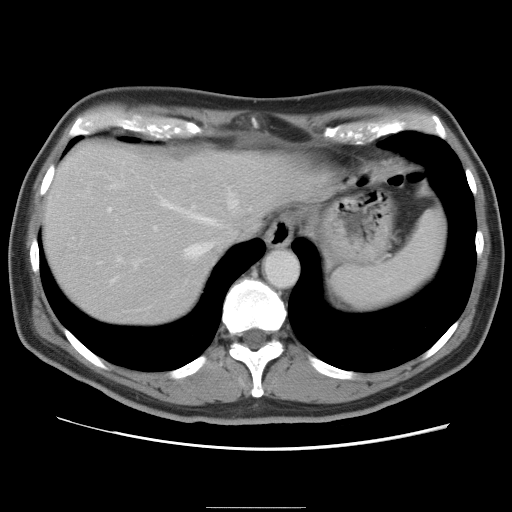 512x512 | CT | Liver
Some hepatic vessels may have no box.
<segmentation>
  <hepatic_vessel><box>183,210,218,224</box>, <box>107,207,110,210</box>, <box>160,197,182,210</box>, <box>133,259,140,266</box>, <box>154,226,156,228</box>, <box>227,187,237,209</box>, <box>184,242,211,257</box>, <box>109,177,120,187</box>, <box>98,261,100,262</box>, <box>116,256,121,260</box>, <box>111,278,115,281</box></hepatic_vessel>
</segmentation>